FLAIR MR.
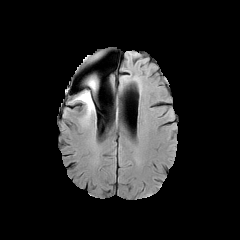
T1-weighted magnetic resonance.
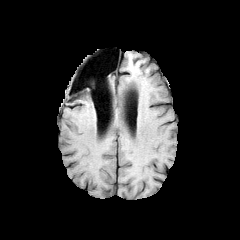
Post-contrast T1-weighted MR image.
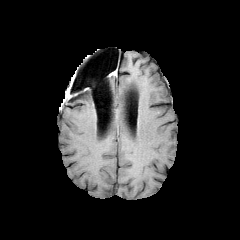
T2-weighted MR.
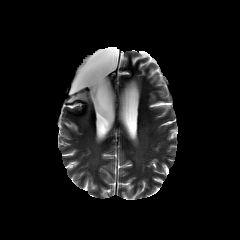
Head.
Edema — l=70, t=87, r=95, b=121.
Non-enhancing tumor core — l=87, t=79, r=97, b=90.